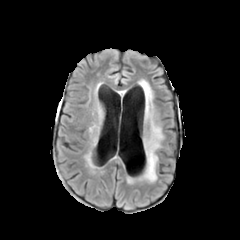
FLAIR MR.
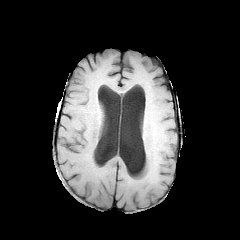
T1-weighted MRI.
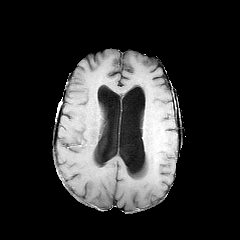
Same slice, post-contrast T1-weighted MR image.
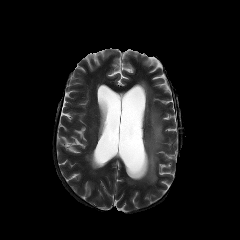
T2-weighted magnetic resonance of the same slice.
Segmented structures:
- edema: 138 80 153 120, 138 121 161 181